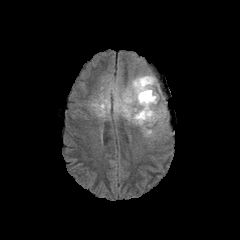
FLAIR MRI.
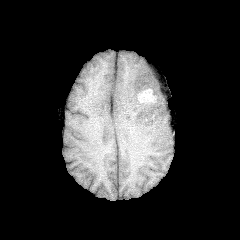
T1-weighted MR image.
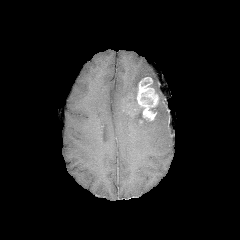
Post-contrast T1-weighted magnetic resonance of the same slice.
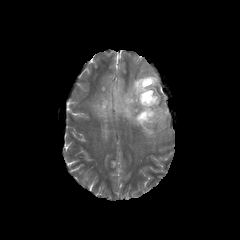
T2-weighted MRI.
Brain.
Edema: [x1=90, y1=73, x2=169, y2=139].
Non-enhancing tumor core: [x1=152, y1=104, x2=159, y2=120], [x1=134, y1=107, x2=153, y2=124].
Enhancing tumor: [x1=136, y1=77, x2=159, y2=120].